Image size 240x240
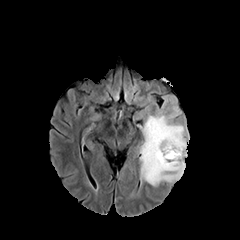
FLAIR MR image.
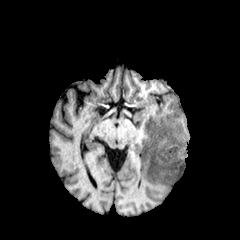
T1-weighted MR of the same slice.
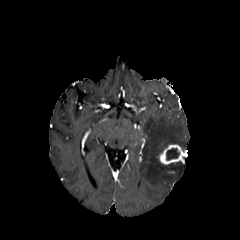
Post-contrast T1-weighted MR.
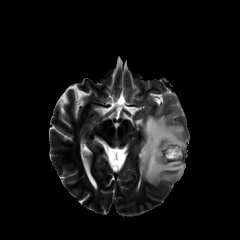
T2-weighted magnetic resonance.
enhancing tumor: l=158, t=144, r=187, b=163 | edema: l=139, t=115, r=187, b=184 | non-enhancing tumor core: l=166, t=148, r=180, b=160